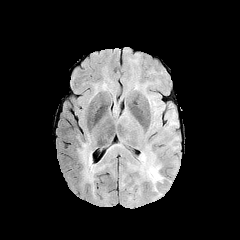
FLAIR MR image.
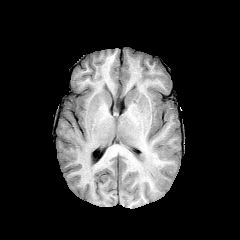
Same slice, T1-weighted magnetic resonance.
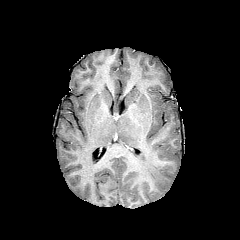
Post-contrast T1-weighted MR image of the same slice.
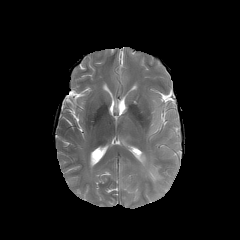
T2-weighted MR image of the same slice.
Brain
Edema — left=134, top=151, right=163, bottom=190; left=78, top=142, right=103, bottom=183.